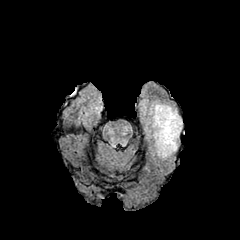
FLAIR MRI.
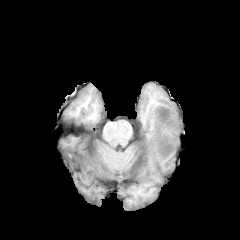
T1-weighted magnetic resonance.
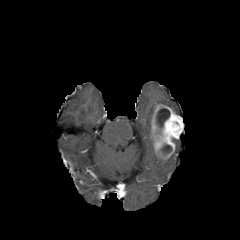
Post-contrast T1-weighted MR image.
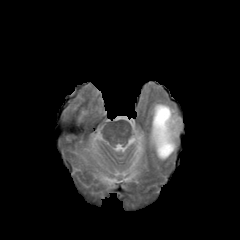
T2-weighted MR image.
Head. 240x240 px.
Enhancing tumor: bounding box bbox(150, 104, 183, 160).
Non-enhancing tumor core: bounding box bbox(162, 145, 170, 153); bbox(157, 108, 169, 126).
Edema: bounding box bbox(148, 100, 164, 128).